Brain; Slice index 82; Image size 240x240
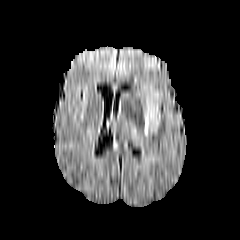
FLAIR MR.
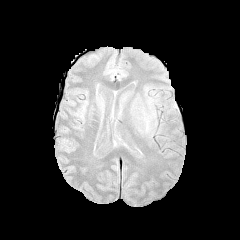
T1-weighted MR.
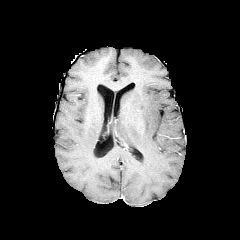
Post-contrast T1-weighted MRI.
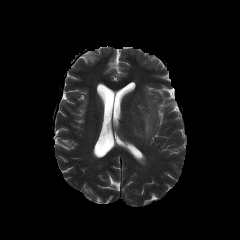
T2-weighted magnetic resonance.
• edema: [144, 103, 154, 135]